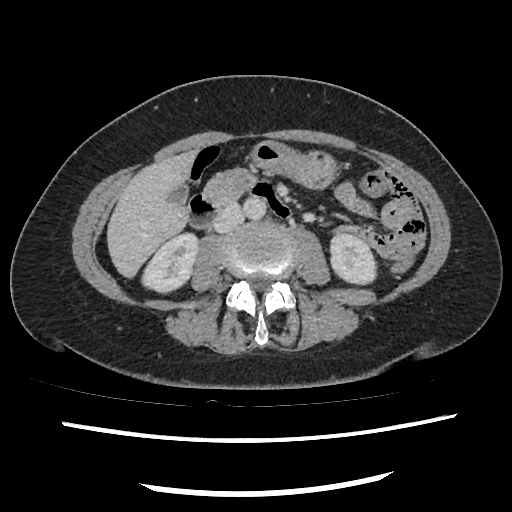
CT scan slice, 512x512

<segmentation>
  <pancreas>x1=205 y1=169 x2=255 y2=203</pancreas>
</segmentation>